CT
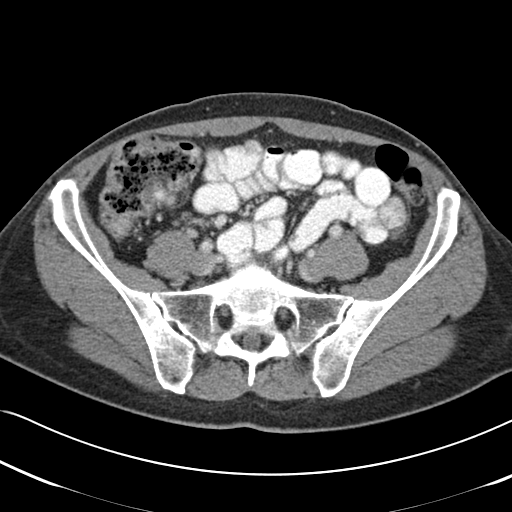
2 colon tumor regions appear at (x1=141, y1=180, x2=156, y2=207), (x1=107, y1=210, x2=142, y2=239).